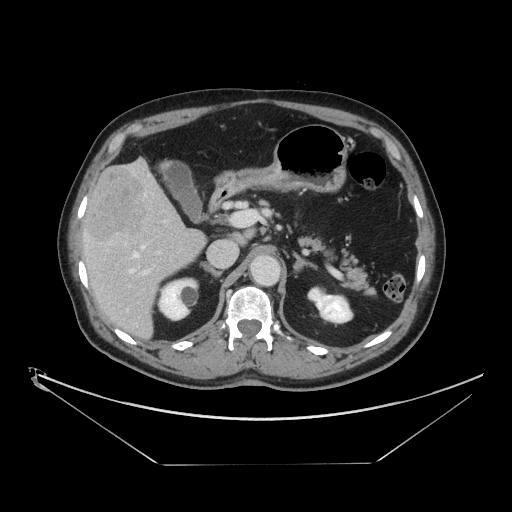

CT image
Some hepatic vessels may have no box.
Findings:
• liver tumor: l=84, t=166, r=149, b=243
• hepatic vessel: l=133, t=253, r=138, b=257; l=141, t=244, r=145, b=249; l=158, t=252, r=160, b=253; l=124, t=243, r=126, b=245; l=130, t=269, r=134, b=272; l=165, t=220, r=168, b=221; l=126, t=309, r=127, b=310; l=142, t=270, r=149, b=274